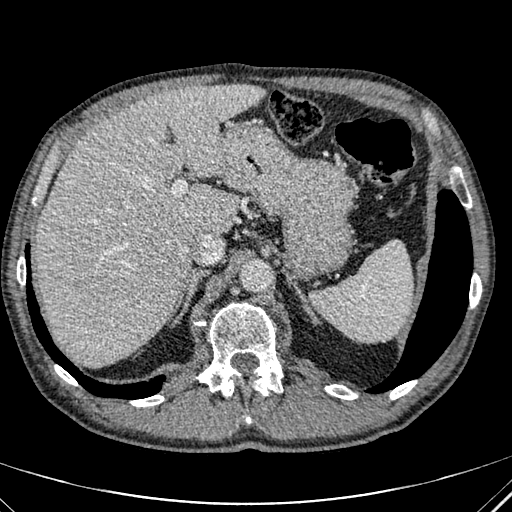 Liver; Computed tomography
{
  "liver": [
    "region(37, 84, 265, 365)"
  ]
}